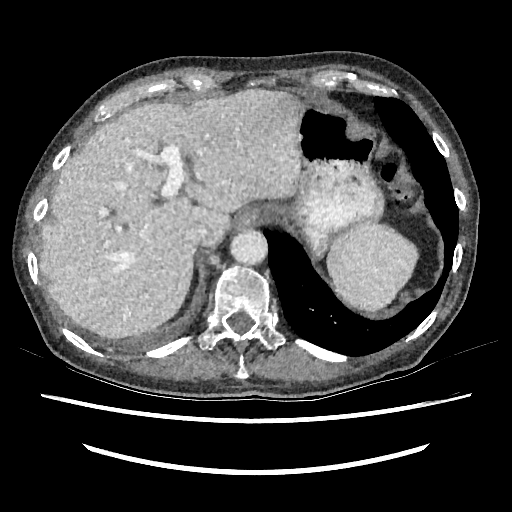

CT scan slice; Abdomen
liver:
  - <bbox>40, 90, 300, 338</bbox>